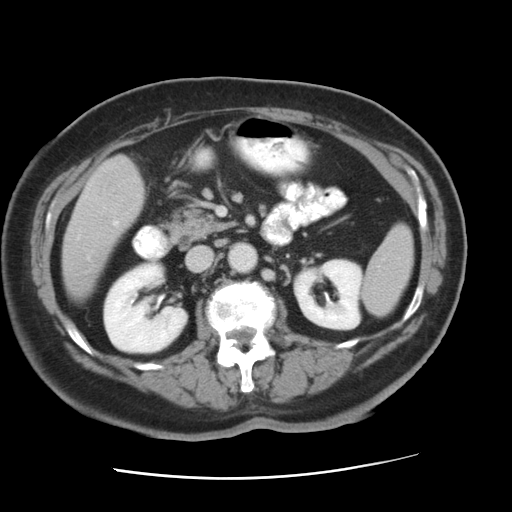
512x512, CT scan slice, Abdomen

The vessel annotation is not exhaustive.
{"liver_tumor": ["x1=103 y1=173 x2=127 y2=198"], "hepatic_vessel": ["x1=113 y1=221 x2=118 y2=225"]}